CT scan slice; Lower abdomen

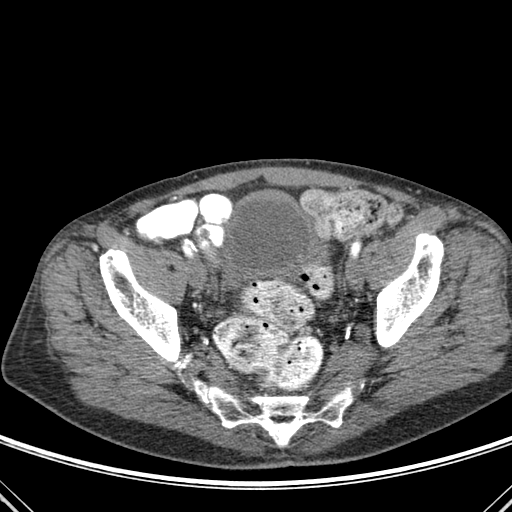 bone: left=376, top=233, right=443, bottom=347; left=192, top=379, right=352, bottom=446; left=99, top=249, right=190, bottom=368 | urinary bladder: left=209, top=198, right=340, bottom=297